FLAIR magnetic resonance.
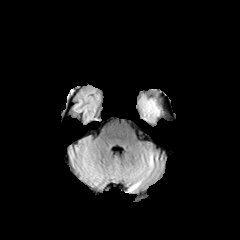
T1-weighted MRI.
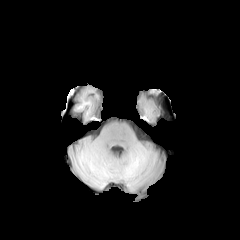
Post-contrast T1-weighted MR image.
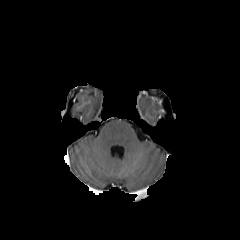
T2-weighted magnetic resonance.
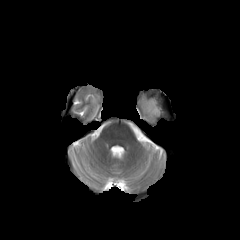
240x240 px.
The edema is located at [138,95,163,122].